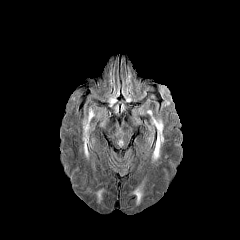
FLAIR magnetic resonance.
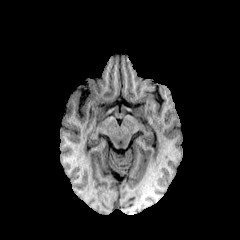
T1-weighted MR image.
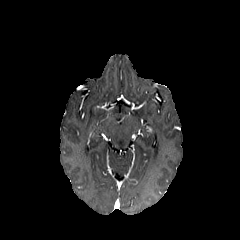
Same slice, post-contrast T1-weighted MR image.
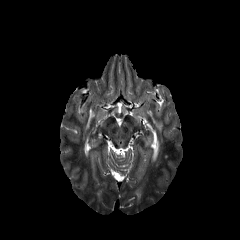
T2-weighted MR image.
Head; 240x240
edema:
  - bbox(83, 108, 95, 156)
  - bbox(134, 185, 143, 204)
  - bbox(151, 120, 163, 160)